Computed tomography | Abdomen | Slice 357/547
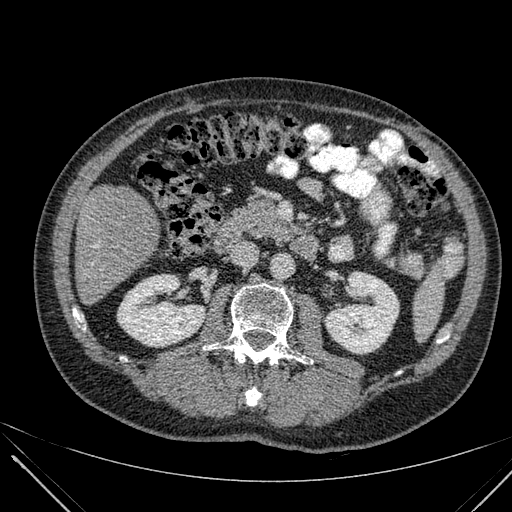
{
  "liver": [
    "76:184:161:304"
  ],
  "kidney": [
    "326:272:398:353",
    "117:275:204:346"
  ]
}